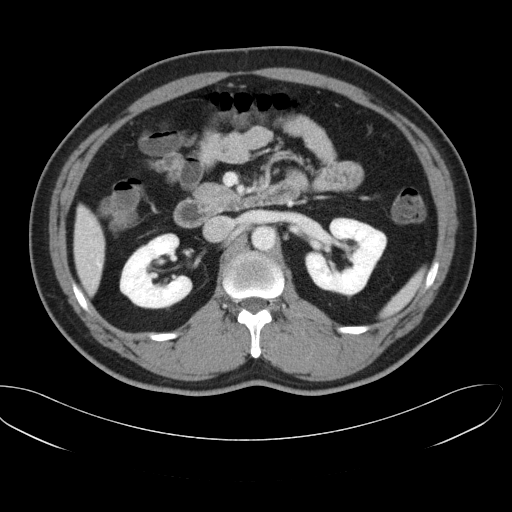

Abdomen, 512x512, CT scan slice

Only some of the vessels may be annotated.
• hepatic vessel: 96 255 100 266, 90 241 95 243, 90 223 91 225